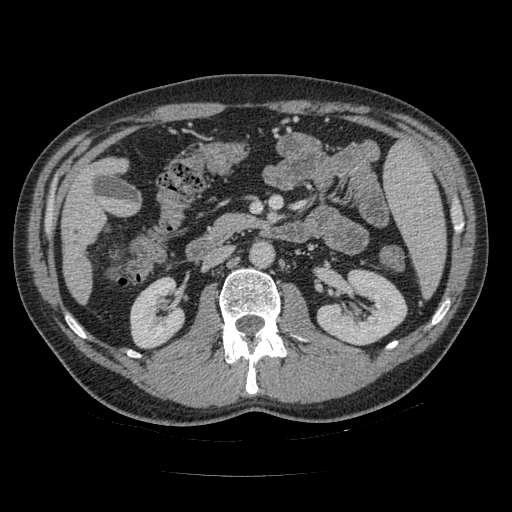
CT slice
The pancreas lies within (211, 213, 263, 239).